512x512 px, Liver, CT slice
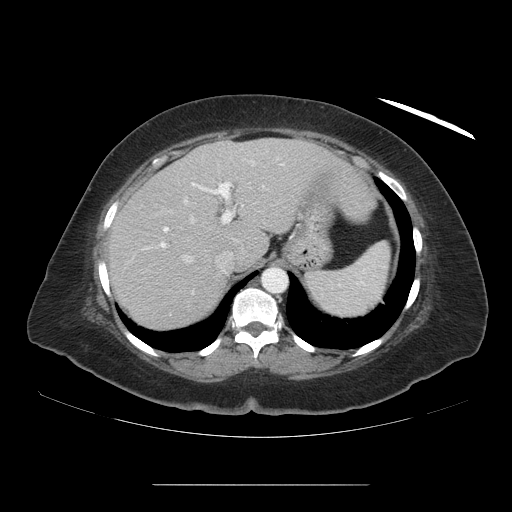 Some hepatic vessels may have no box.
hepatic_vessel:
  - box=[191, 181, 231, 200]
  - box=[233, 241, 240, 242]
  - box=[239, 246, 243, 253]
  - box=[184, 198, 187, 203]
  - box=[215, 252, 232, 274]
  - box=[280, 164, 282, 165]
  - box=[163, 227, 168, 232]
  - box=[183, 256, 190, 261]
  - box=[222, 210, 232, 223]
  - box=[160, 241, 166, 247]
  - box=[190, 217, 194, 222]